Brain; Image size 240x240; Field of view 240 mm wide, 1.00 mm slice spacing
FLAIR MR.
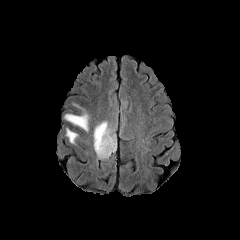
T1-weighted MR image.
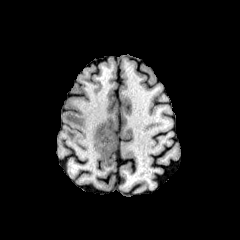
Post-contrast T1-weighted magnetic resonance.
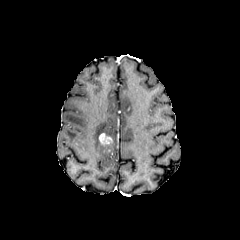
T2-weighted MR image.
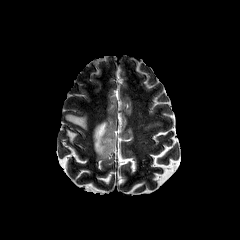
The enhancing tumor is at x1=98 y1=133 x2=111 y2=145. 3 edema regions are bounded by x1=67 y1=128 x2=77 y2=143, x1=93 y1=121 x2=116 y2=158, x1=65 y1=113 x2=88 y2=131.